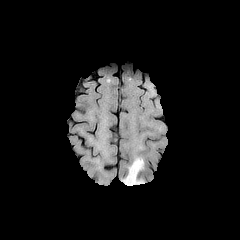
FLAIR magnetic resonance.
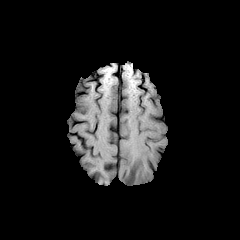
T1-weighted MR image of the same slice.
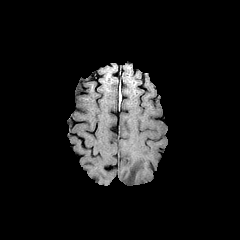
Post-contrast T1-weighted MR image.
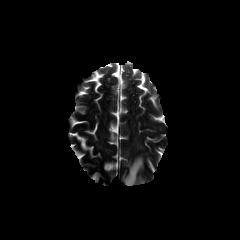
T2-weighted magnetic resonance.
Image size 240x240
The edema lies within [123,158,143,185].